FLAIR MRI.
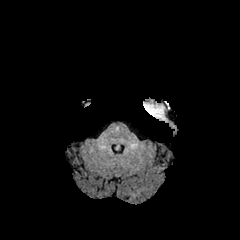
T1-weighted MR image.
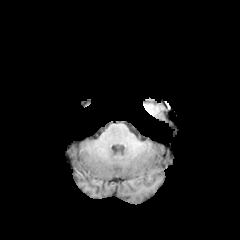
Post-contrast T1-weighted MR image.
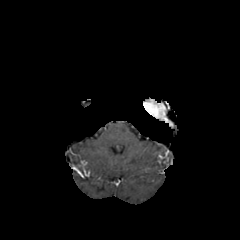
T2-weighted MRI.
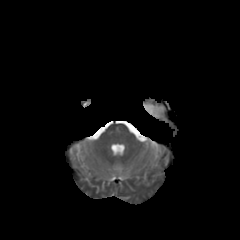
The enhancing tumor is bounded by rect(143, 99, 173, 125).